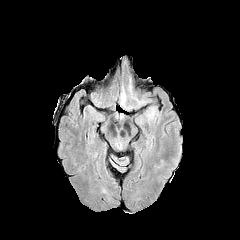
FLAIR MR image.
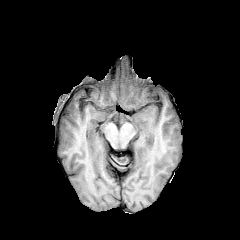
Same slice, T1-weighted magnetic resonance.
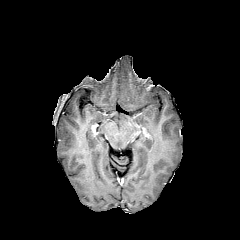
Post-contrast T1-weighted MR image of the same slice.
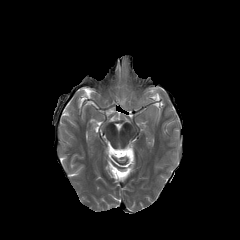
T2-weighted MRI.
Head
2 edema regions are located at l=119, t=85, r=147, b=107; l=144, t=106, r=157, b=120.